FLAIR magnetic resonance.
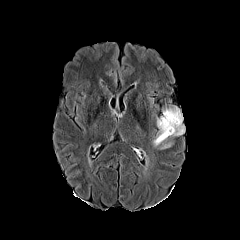
T1-weighted MR.
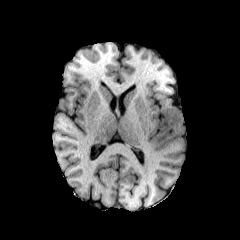
Post-contrast T1-weighted MR image.
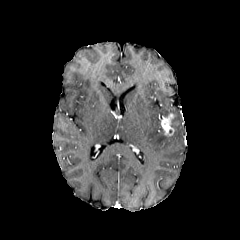
T2-weighted MRI.
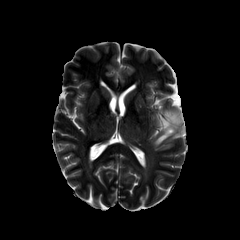
Image size 240x240
The enhancing tumor is bounded by l=160, t=114, r=178, b=136. 2 edema regions appear at l=151, t=101, r=183, b=147; l=160, t=143, r=173, b=150.